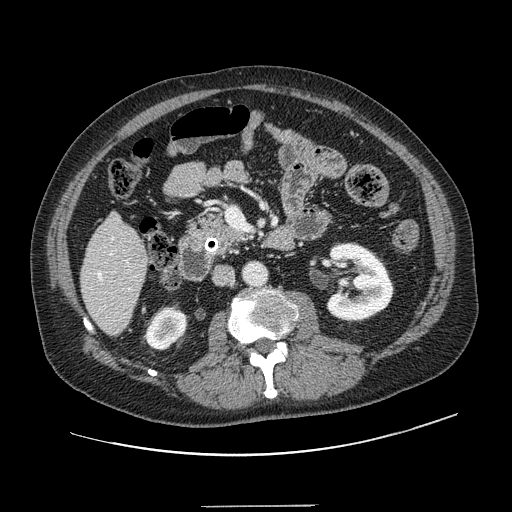

CT slice
* pancreas: box=[185, 211, 246, 254]